FLAIR MR.
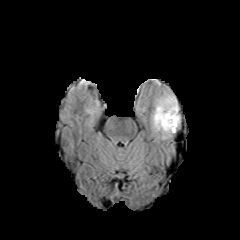
T1-weighted MR.
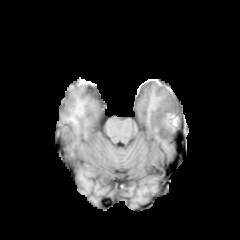
Post-contrast T1-weighted MR.
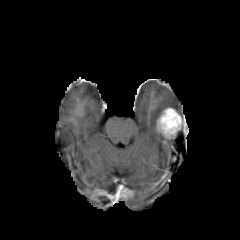
T2-weighted MRI.
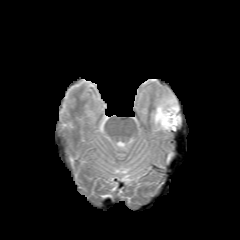
Non-enhancing tumor core: bounding box rect(158, 114, 172, 127).
Edema: bounding box rect(150, 88, 180, 138).
Enhancing tumor: bounding box rect(165, 114, 178, 129).